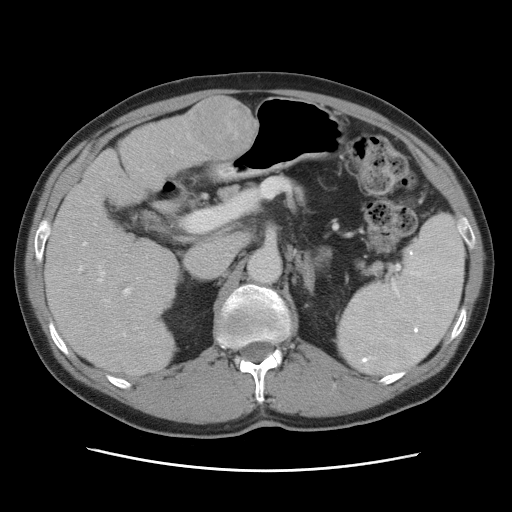
Computed tomography, Liver
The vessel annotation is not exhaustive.
Liver tumor — [189, 98, 252, 156].
Hepatic vessel — [187, 135, 189, 138], [78, 267, 82, 271], [94, 224, 95, 225], [122, 333, 125, 336], [137, 277, 139, 279], [104, 299, 109, 302], [82, 243, 86, 245], [123, 288, 130, 295], [170, 150, 173, 153], [98, 267, 104, 282].